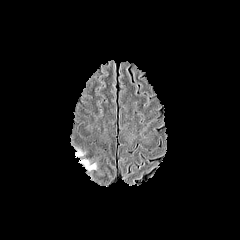
FLAIR MR.
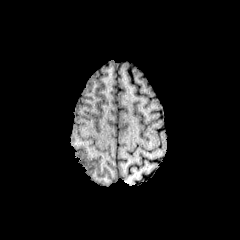
T1-weighted MR.
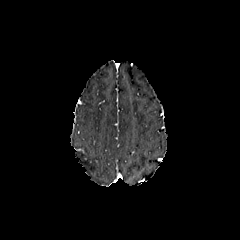
Post-contrast T1-weighted MRI.
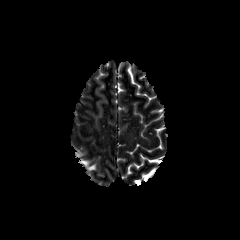
T2-weighted MRI.
Head
Edema: bounding box {"x1": 78, "y1": 159, "x2": 96, "y2": 171}.